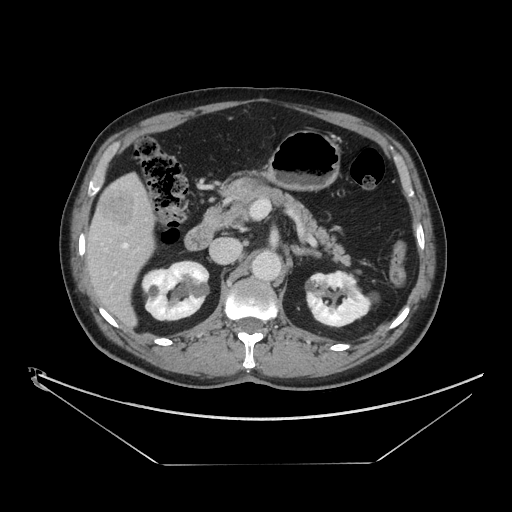 Liver. CT scan slice. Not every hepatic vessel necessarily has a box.
The liver tumor is located at bbox=[97, 187, 135, 226]. 2 hepatic vessel regions are bounded by bbox=[123, 244, 127, 247]; bbox=[114, 272, 116, 274].